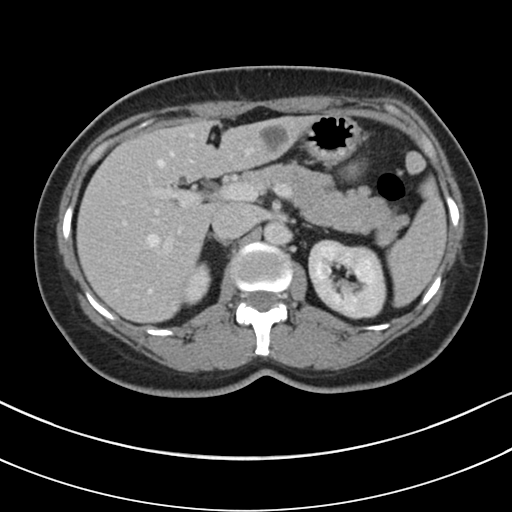
Image size 512x512; Abdomen; CT scan slice
Findings:
• pancreas: (229,163,408,246)